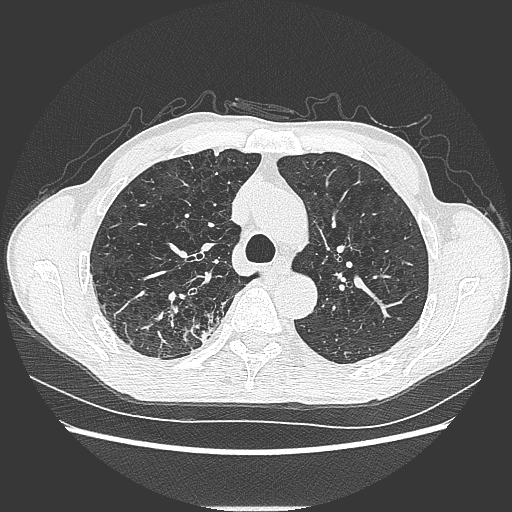
Chest, CT slice, 512x512
Lung tumor: bounding box region(164, 303, 179, 328); region(182, 300, 226, 352).